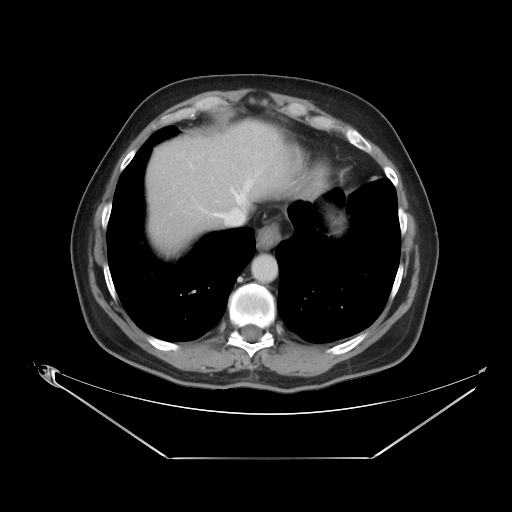
CT scan slice | Abdomen
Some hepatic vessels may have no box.
3 hepatic vessel regions are located at [x1=233, y1=181, x2=250, y2=202], [x1=215, y1=214, x2=226, y2=219], [x1=234, y1=211, x2=238, y2=211].